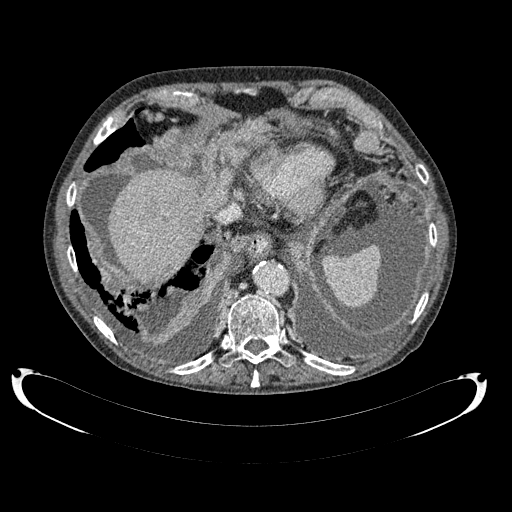
CT image; Liver
Focal liver lesion = <bbox>143, 201, 156, 215</bbox>.
Liver = <bbox>108, 169, 215, 283</bbox>.